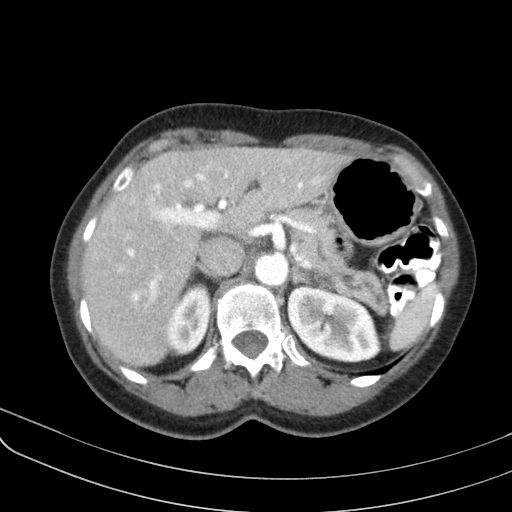

512x512; CT image
Pancreas = (x1=281, y1=207, x2=387, y2=314).